Liver; CT image; Slice index 374; Field of view 335x335 mm 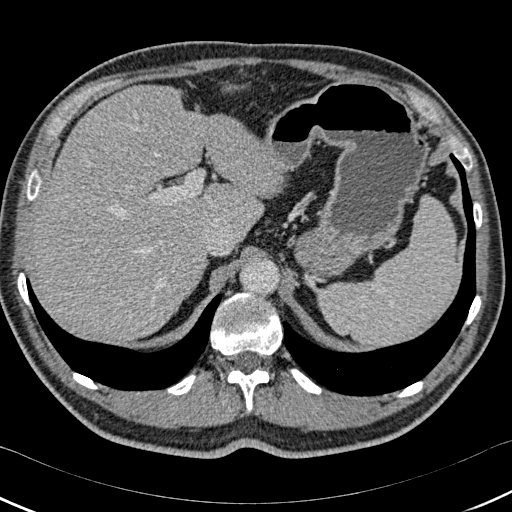

Lung: l=282, t=153, r=475, b=396; l=26, t=278, r=222, b=390.
Bone: l=73, t=373, r=97, b=389; l=211, t=293, r=282, b=355; l=18, t=273, r=29, b=305; l=228, t=369, r=268, b=411; l=27, t=170, r=41, b=200; l=454, t=147, r=472, b=170; l=473, t=202, r=481, b=227; l=167, t=375, r=195, b=394; l=397, t=382, r=422, b=397; l=291, t=369, r=321, b=394; l=466, t=296, r=480, b=324.
Liver: l=34, t=84, r=282, b=343.